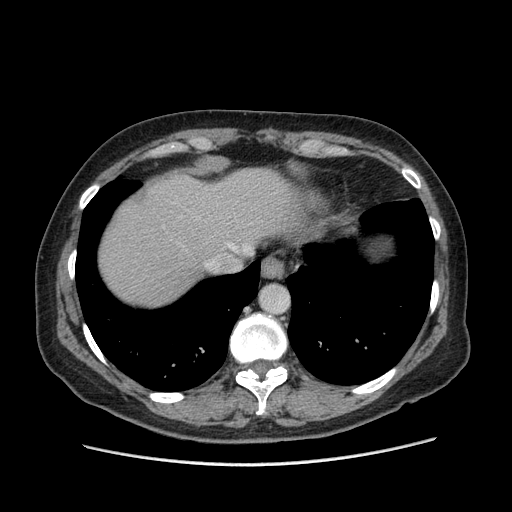 CT image

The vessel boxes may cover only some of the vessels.
Hepatic vessel: 226:256:238:268, 195:216:200:218, 226:242:251:253, 205:255:221:270, 176:241:185:250.